CT image.
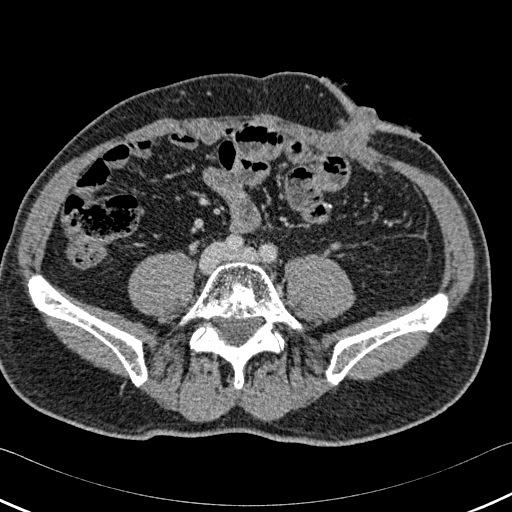

3 bone regions appear at <box>180,262,301,388</box>, <box>323,294,447,384</box>, <box>28,276,148,386</box>.